Abdomen. Image width 400 mm. Slice 233/781. CT slice. 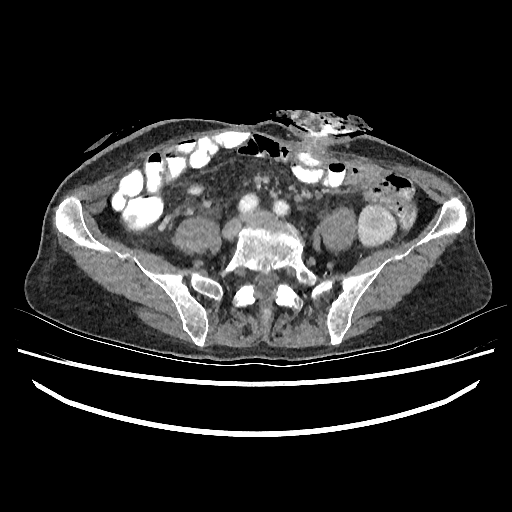
kidney:
  - bbox(385, 254, 405, 262)
  - bbox(358, 205, 395, 244)